Brain, Slice index 108
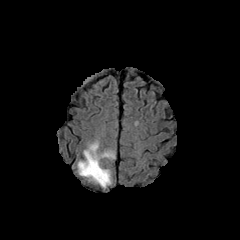
FLAIR MR image.
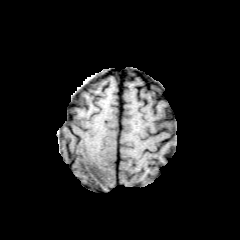
T1-weighted MR image.
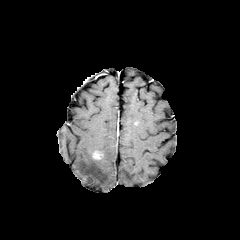
Post-contrast T1-weighted magnetic resonance.
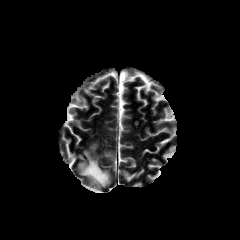
Same slice, T2-weighted MR image.
Enhancing tumor — {"x1": 93, "y1": 152, "x2": 102, "y2": 159}.
Edema — {"x1": 77, "y1": 141, "x2": 115, "y2": 188}.